CT image. 512x512. Slice index 43.

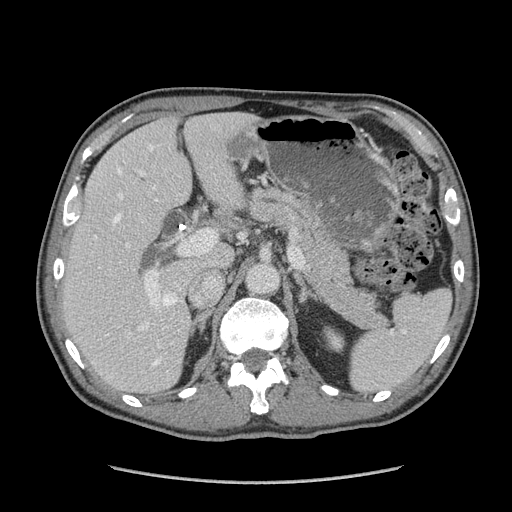
pancreas:
  - (244,185,388,331)